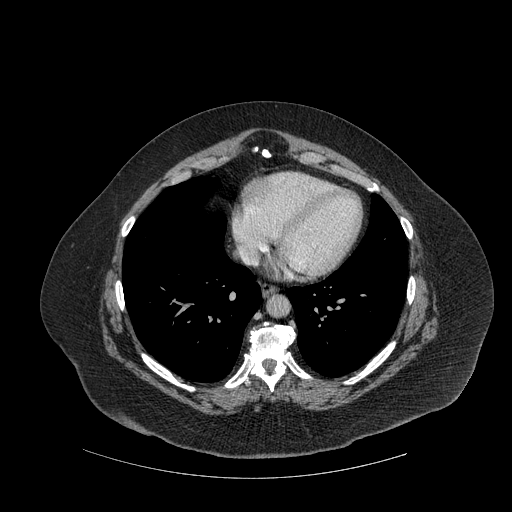 Thorax. CT slice.

lung: region(287, 194, 407, 376); region(122, 176, 261, 382) | bone: region(344, 342, 395, 383); region(225, 322, 310, 391); region(401, 217, 412, 238); region(122, 217, 134, 236); region(142, 354, 194, 390); region(115, 281, 124, 309); region(262, 149, 270, 156); region(407, 277, 415, 303)